FLAIR magnetic resonance.
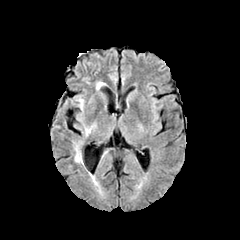
T1-weighted MRI.
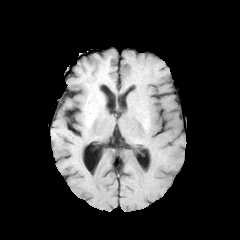
Post-contrast T1-weighted magnetic resonance.
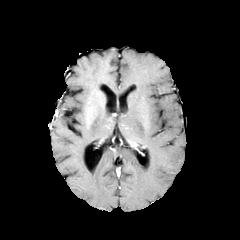
T2-weighted MR image.
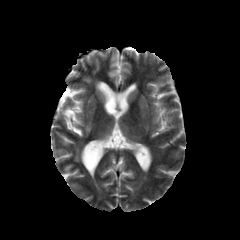
240x240, Head
Edema — region(75, 145, 82, 162); region(78, 114, 92, 136); region(73, 97, 85, 113); region(95, 81, 106, 97).